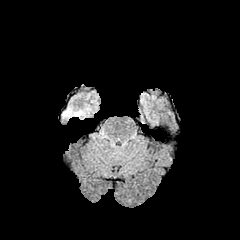
FLAIR MR image.
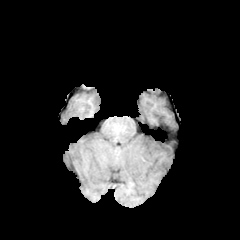
T1-weighted MR image.
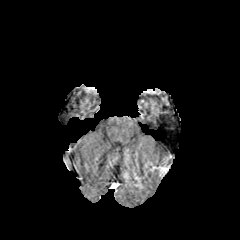
Same slice, post-contrast T1-weighted MRI.
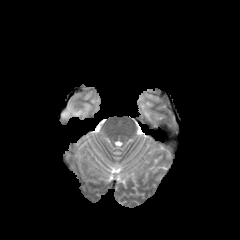
T2-weighted magnetic resonance of the same slice.
240x240 px; Head
edema:
  - 61,101,89,120